Head, Image size 240x240
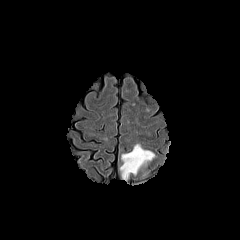
FLAIR magnetic resonance.
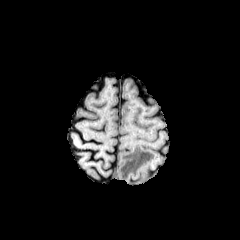
T1-weighted MR image.
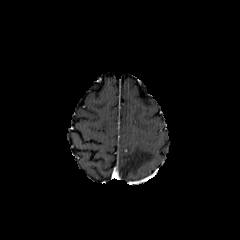
Post-contrast T1-weighted MRI.
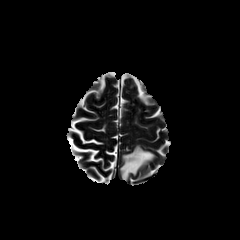
T2-weighted magnetic resonance.
The edema lies within box(119, 144, 154, 180).